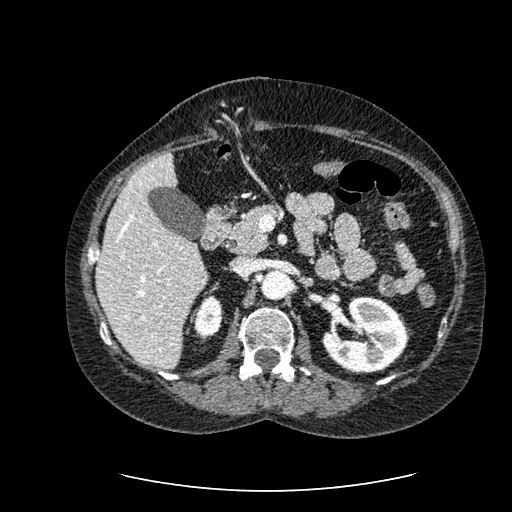

CT image. The liver is bounded by 96, 155, 206, 368. 2 kidney regions are bounded by 195, 296, 221, 336; 323, 297, 407, 371.